240x240 px; Head
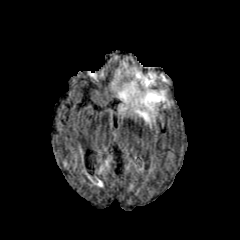
FLAIR MRI.
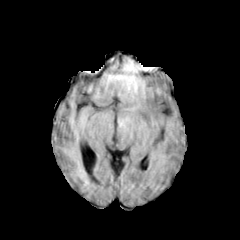
T1-weighted MR.
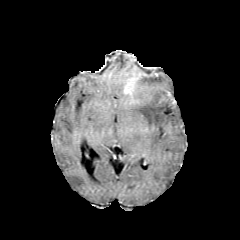
Post-contrast T1-weighted MR image.
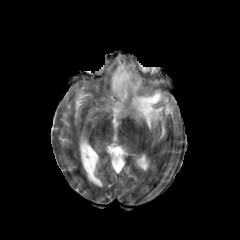
T2-weighted MR.
<segmentation>
  <edema>[118,71,168,126]</edema>
</segmentation>